Head
FLAIR magnetic resonance.
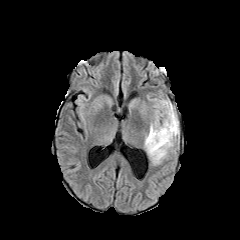
T1-weighted MR.
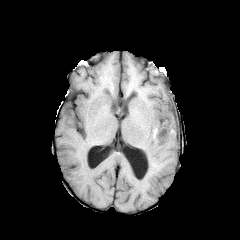
Post-contrast T1-weighted MR.
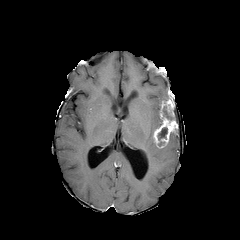
T2-weighted magnetic resonance.
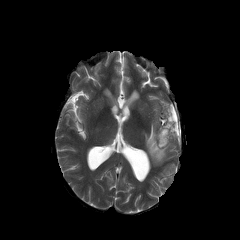
The enhancing tumor is located at x1=154, y1=99, x2=177, y2=143. The non-enhancing tumor core is at x1=153, y1=127, x2=167, y2=147. The edema lies within x1=144, y1=97, x2=179, y2=165.